Image width 240 mm, Slice 86 of 155, 240x240
FLAIR MRI.
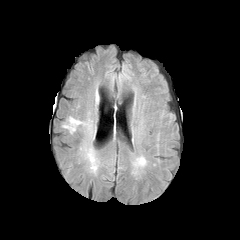
T1-weighted magnetic resonance.
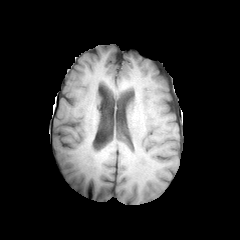
Post-contrast T1-weighted magnetic resonance.
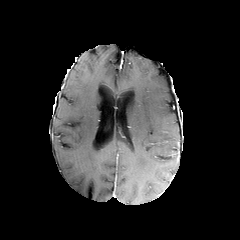
T2-weighted MRI.
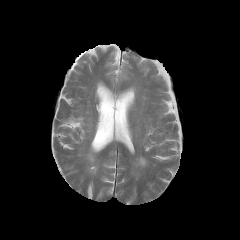
Edema: bounding box (x1=133, y1=156, x2=147, y2=168).